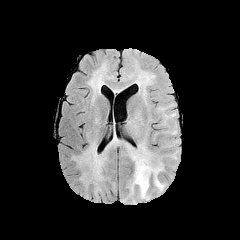
FLAIR magnetic resonance.
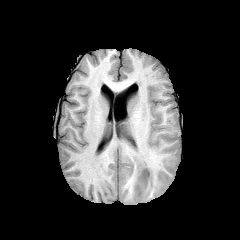
T1-weighted MR image.
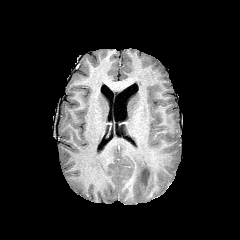
Post-contrast T1-weighted MR image.
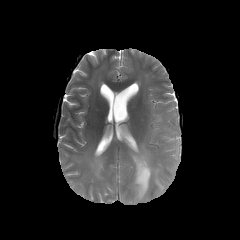
Same slice, T2-weighted MRI.
Non-enhancing tumor core: box(138, 169, 149, 185).
Edema: box(128, 146, 165, 199); box(78, 144, 105, 180).